CT scan slice, Slice 599/722

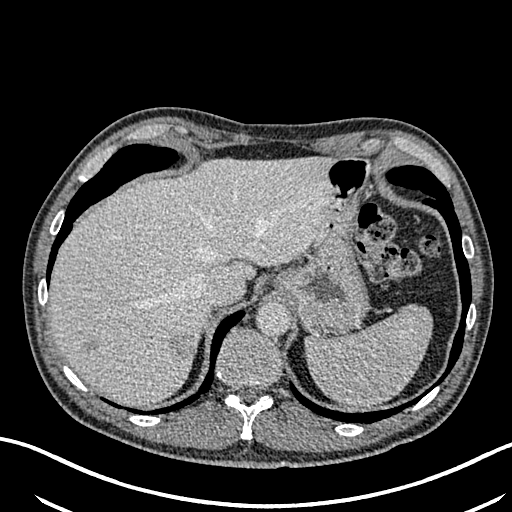
{"liver": [{"x1": 49, "y1": 156, "x2": 335, "y2": 404}], "hepatic_lesion": [{"x1": 87, "y1": 341, "x2": 98, "y2": 348}, {"x1": 167, "y1": 334, "x2": 192, "y2": 358}]}